Abdomen, Image size 512x512, CT 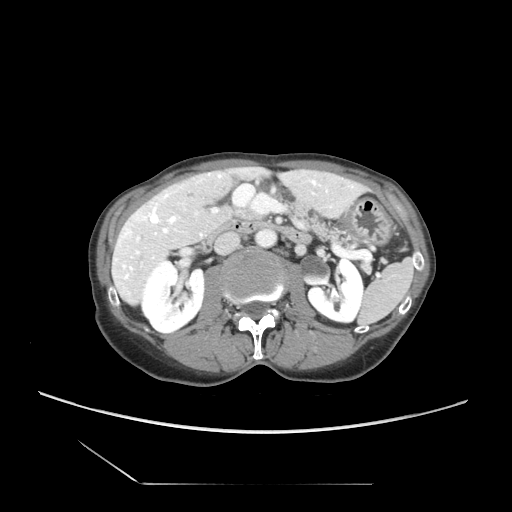 The pancreas appears at {"x1": 278, "y1": 189, "x2": 352, "y2": 247}.